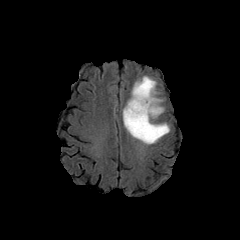
FLAIR MR image.
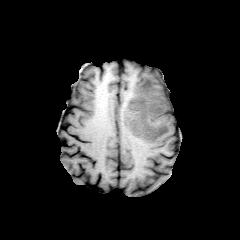
T1-weighted magnetic resonance.
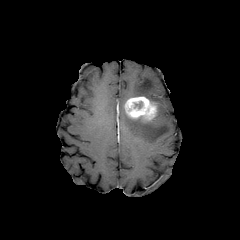
Same slice, post-contrast T1-weighted MRI.
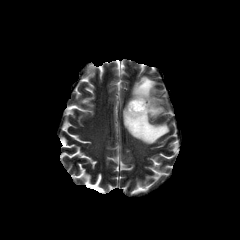
T2-weighted MRI.
240x240; Brain
{"edema": ["131, 76, 164, 116", "122, 108, 169, 144"], "enhancing_tumor": ["125, 97, 157, 121"]}